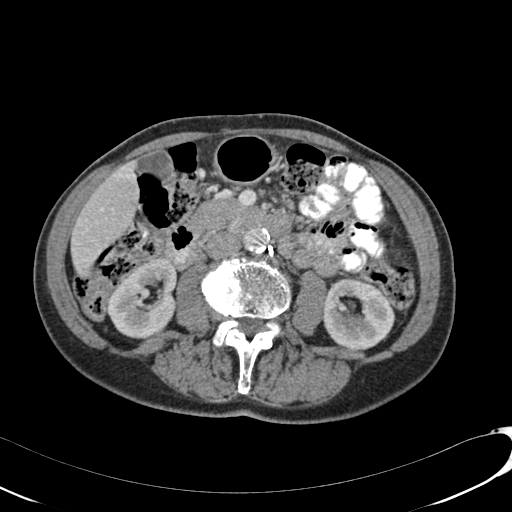 512x512 px, Liver, CT

kidney: (left=108, top=257, right=175, bottom=337), (left=324, top=280, right=393, bottom=349) | liver: (left=72, top=161, right=138, bottom=277)